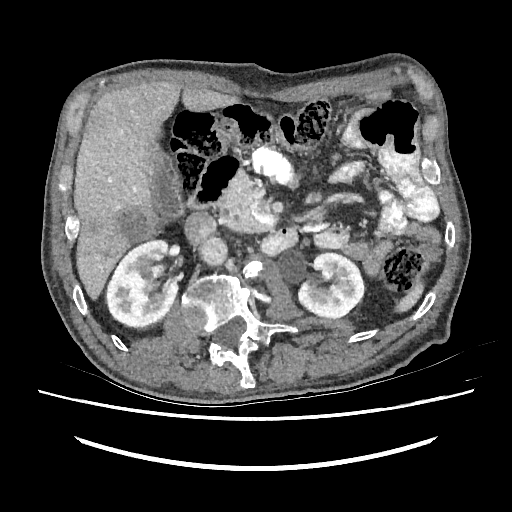
CT

Kidney: 107, 241, 177, 326; 298, 253, 363, 318.
Focal liver lesion: 82, 219, 100, 233; 111, 207, 156, 243.
Liver: 75, 83, 236, 298.